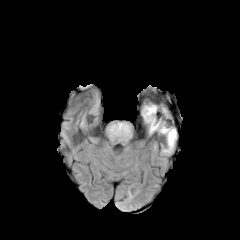
FLAIR MRI.
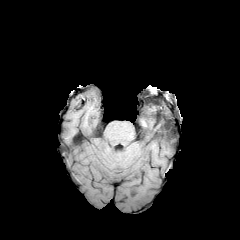
Same slice, T1-weighted magnetic resonance.
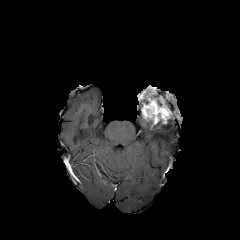
Post-contrast T1-weighted MR.
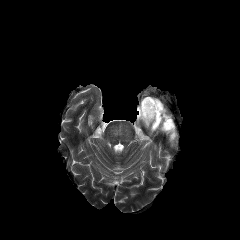
T2-weighted magnetic resonance of the same slice.
Head.
Edema: bounding box 146:115:177:147.
Enhancing tumor: bounding box 141:99:169:125.